CT slice. 512x512 px. Head. 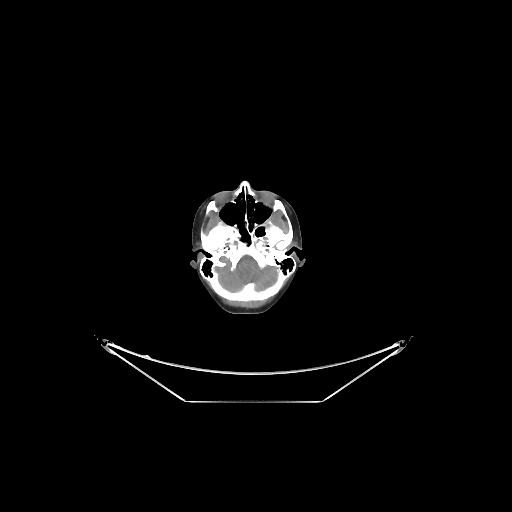

Brain: region(214, 254, 279, 292).